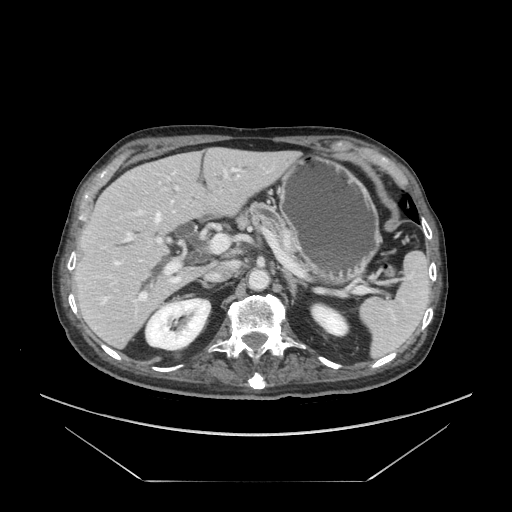 CT scan slice. <segmentation>
  <pancreas>[238,203,294,253]</pancreas>
</segmentation>